Slice 30/84; CT image 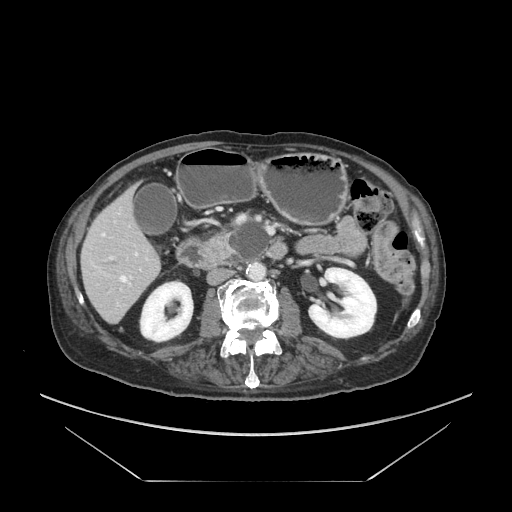
Pancreas at [208, 235, 239, 263].
Pancreatic tumor at [209, 239, 220, 250].